Field of view 350x350 mm. CT image. Slice index 154. Abdomen. 512x512 px.
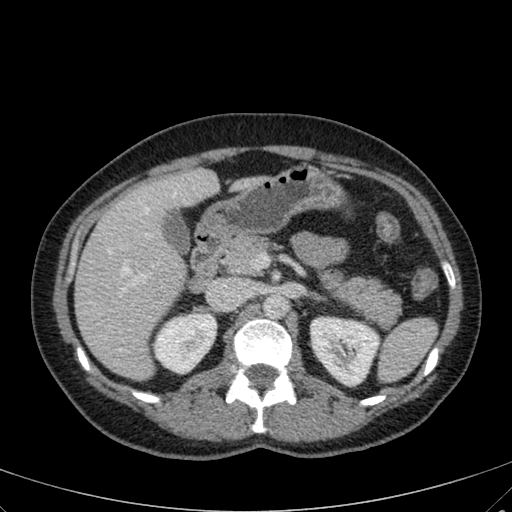

<segmentation>
  <liver>[230, 177, 269, 192], [74, 168, 219, 378]</liver>
  <kidney>[155, 314, 215, 372], [311, 318, 378, 384]</kidney>
</segmentation>